FLAIR MR.
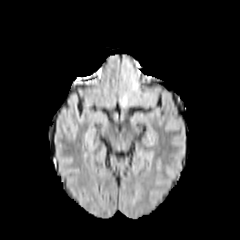
T1-weighted MR image.
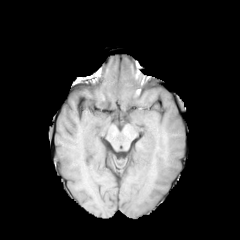
Post-contrast T1-weighted MR image.
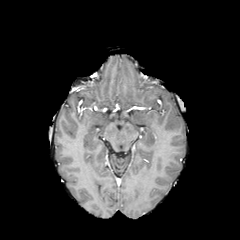
T2-weighted MR image.
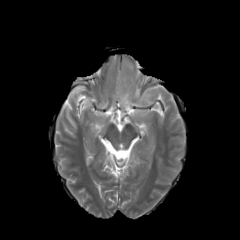
Brain, Image size 240x240
edema: 123 93 151 105